FLAIR magnetic resonance.
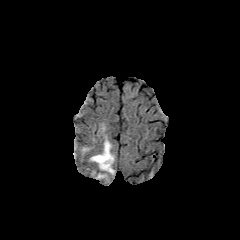
T1-weighted magnetic resonance.
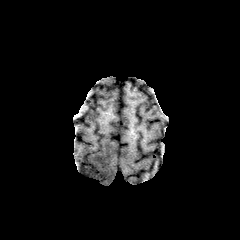
Post-contrast T1-weighted MR image.
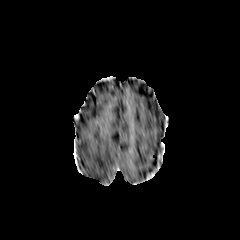
T2-weighted MR.
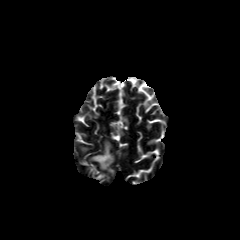
Head
2 edema regions are located at region(89, 140, 114, 174); region(96, 173, 109, 178).